Slice 83 of 155; Brain
FLAIR magnetic resonance.
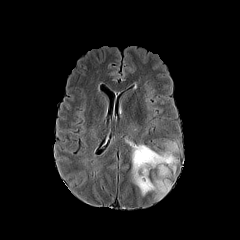
T1-weighted MR.
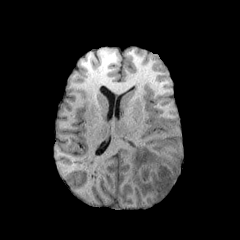
Post-contrast T1-weighted magnetic resonance.
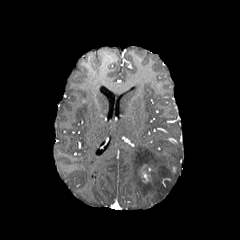
T2-weighted MRI.
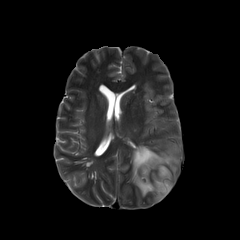
Segmented structures:
- edema: (131,145,177,200)
- enhancing tumor: (140,165,151,183)